Image width 409 mm; Slice index 329; CT image; Chest
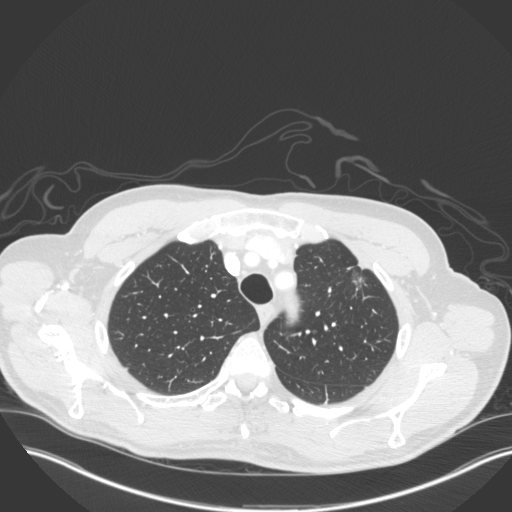 Lung tumor: l=350, t=268, r=368, b=290.